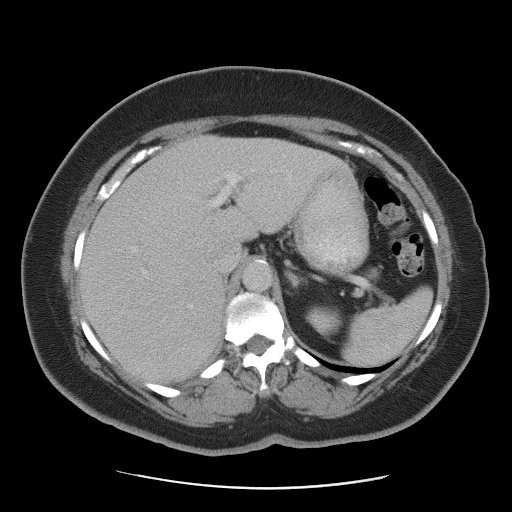 Computed tomography
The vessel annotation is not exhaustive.
3 hepatic vessel regions are bounded by {"x1": 132, "y1": 246, "x2": 136, "y2": 250}, {"x1": 215, "y1": 178, "x2": 218, "y2": 180}, {"x1": 210, "y1": 173, "x2": 240, "y2": 206}.